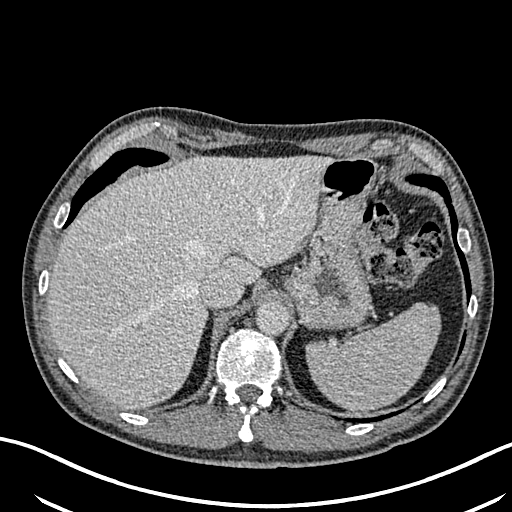

CT slice.

2 liver lesion regions appear at x1=158, y1=387, x2=170, y2=399; x1=176, y1=340, x2=185, y2=353. The liver lies within x1=49, y1=156, x2=332, y2=408.